Liver. CT image. Slice 437/856.

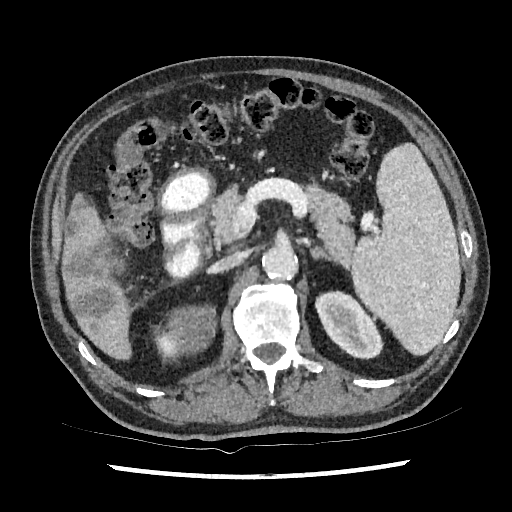
{"liver": ["x1=63, y1=205, x2=131, y2=358"], "kidney": ["x1=158, y1=334, x2=177, y2=355", "x1=315, y1=291, x2=382, y2=358"], "liver_lesion": ["x1=72, y1=195, x2=86, y2=211", "x1=65, y1=215, x2=80, y2=238", "x1=70, y1=285, x2=116, y2=331", "x1=63, y1=231, x2=108, y2=280"]}